CT slice, 512x512, Abdomen

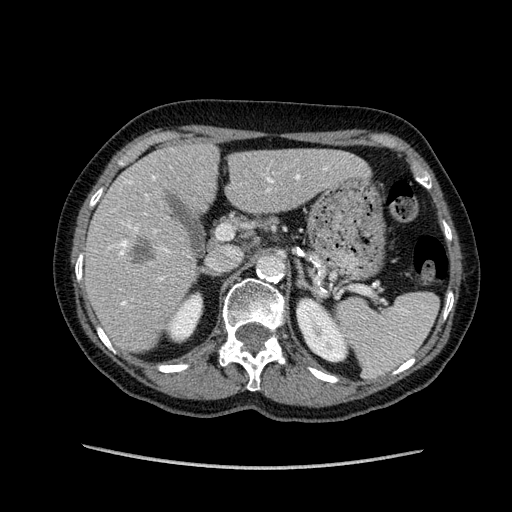
Kidney = [297,300,345,360], [170,296,201,338].
Liver = [86,146,363,347].
Hepatic lesion = [130,238,156,262].